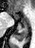 MR, Hippocampus

<segmentation>
  <posterior_hippocampus><bbox>13, 22, 28, 41</bbox></posterior_hippocampus>
  <anterior_hippocampus><bbox>21, 16, 28, 21</bbox>, <bbox>13, 14, 17, 16</bbox></anterior_hippocampus>
</segmentation>